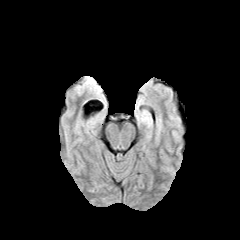
FLAIR MRI.
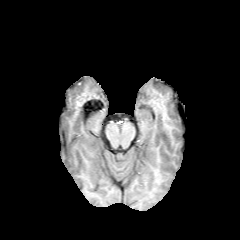
T1-weighted MRI.
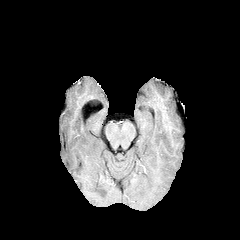
Same slice, post-contrast T1-weighted MR.
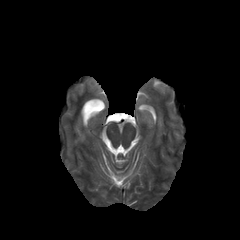
T2-weighted MRI of the same slice.
The edema appears at x1=137 y1=95 x2=145 y2=104.